Computed tomography, Abdomen
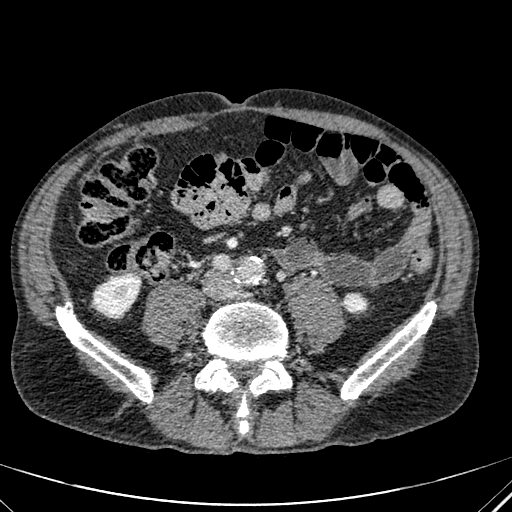

Kidney = l=344, t=294, r=365, b=311; l=94, t=274, r=139, b=317.